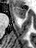

MR image.

Anterior hippocampus at 14 6 25 18.